Slice index 14; Magnetic resonance; Hippocampus
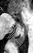 {
  "posterior_hippocampus": [
    "left=21, top=25, right=26, bottom=31",
    "left=12, top=32, right=25, bottom=46"
  ],
  "anterior_hippocampus": [
    "left=13, top=15, right=16, bottom=17"
  ]
}